Brain
FLAIR MR.
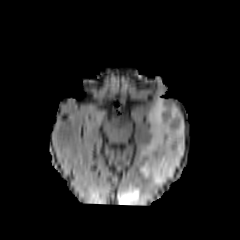
T1-weighted MRI.
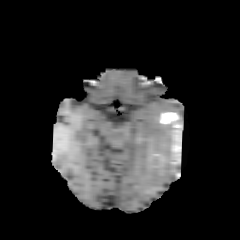
Post-contrast T1-weighted MR image.
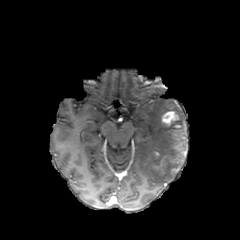
T2-weighted MRI.
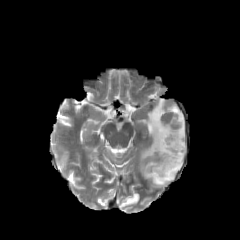
{
  "non-enhancing_tumor_core": [
    "box(171, 150, 183, 163)",
    "box(163, 120, 185, 147)"
  ],
  "enhancing_tumor": [
    "box(162, 111, 179, 123)"
  ],
  "edema": [
    "box(122, 194, 139, 205)",
    "box(139, 94, 186, 186)"
  ]
}